Slice index 247, CT 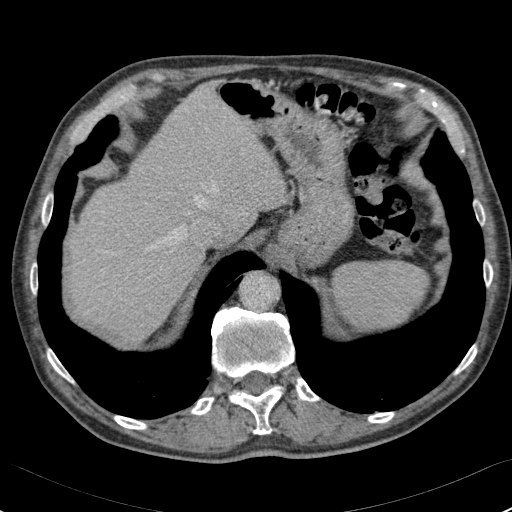 The liver is bounded by 71, 83, 285, 341.